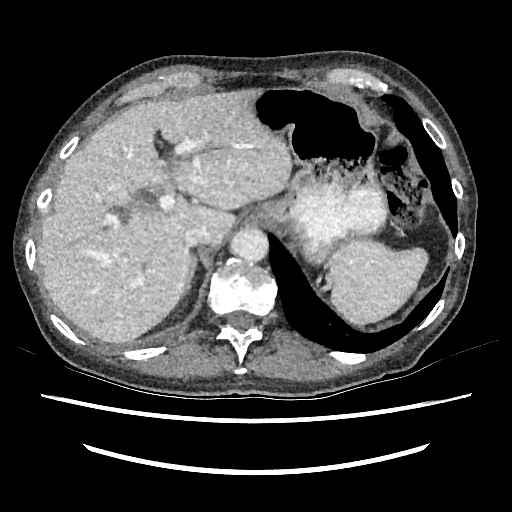
CT
Liver = [x1=37, y1=89, x2=291, y2=341].